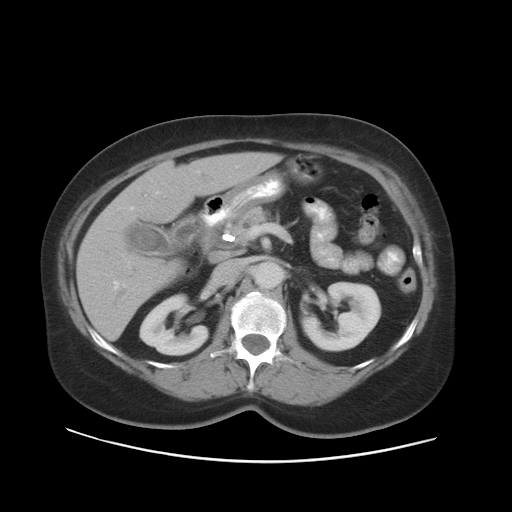
CT scan slice | 512x512
Pancreas: bounding box <box>202,205,268,249</box>.